FLAIR MR image.
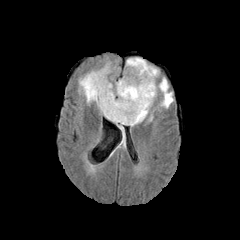
T1-weighted MR image.
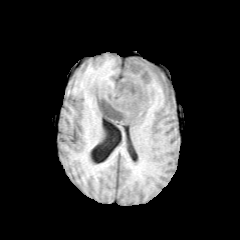
Post-contrast T1-weighted MR.
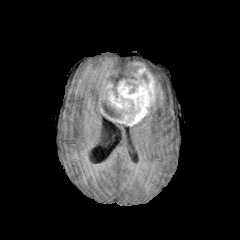
T2-weighted MR.
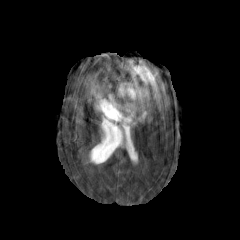
240x240. Brain.
Annotated regions:
* enhancing tumor: left=100, top=62, right=156, bottom=126
* non-enhancing tumor core: left=100, top=101, right=121, bottom=118
* edema: left=130, top=106, right=153, bottom=127; left=119, top=57, right=173, bottom=110; left=78, top=62, right=111, bottom=114; left=112, top=121, right=125, bottom=147